Computed tomography | Liver | Slice index 363

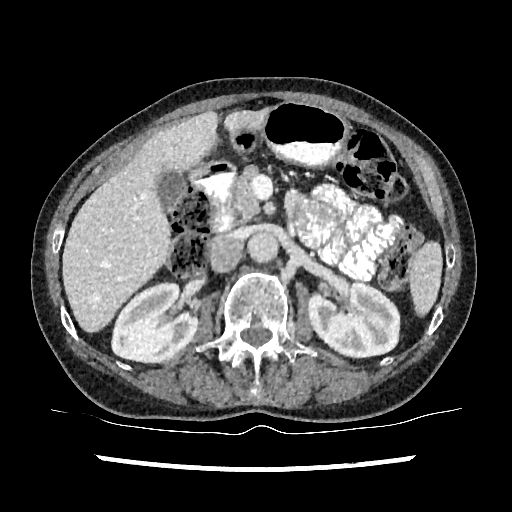
<segmentation>
  <kidney>left=309, top=284, right=398, bottom=356; left=110, top=284, right=197, bottom=361</kidney>
  <liver>left=225, top=110, right=266, bottom=131; left=63, top=111, right=215, bottom=330</liver>
</segmentation>